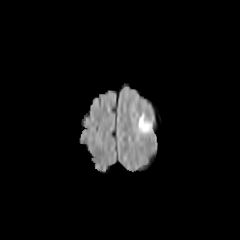
FLAIR magnetic resonance.
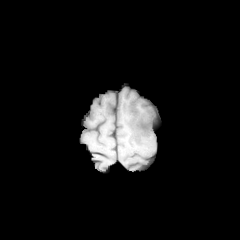
T1-weighted MR of the same slice.
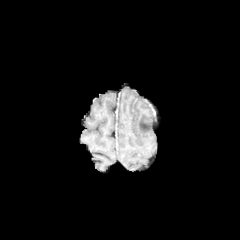
Post-contrast T1-weighted MR of the same slice.
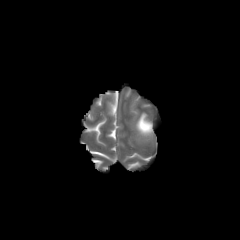
T2-weighted MR.
240x240
edema: <bbox>137, 114, 156, 140</bbox>